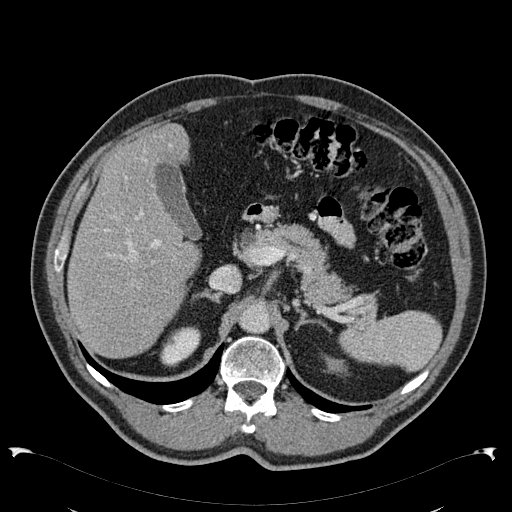
Abdomen. Image size 512x512. CT.
{
  "liver": [
    "bbox=[67, 123, 199, 358]"
  ],
  "kidney": [
    "bbox=[160, 327, 200, 365]",
    "bbox=[325, 357, 345, 372]"
  ]
}